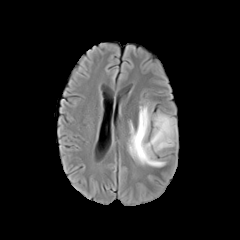
FLAIR magnetic resonance.
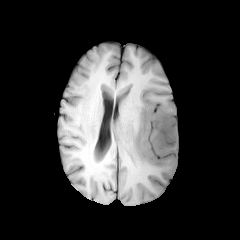
T1-weighted MR.
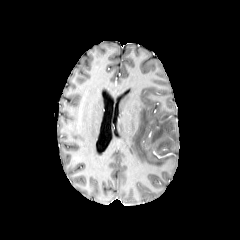
Post-contrast T1-weighted MRI.
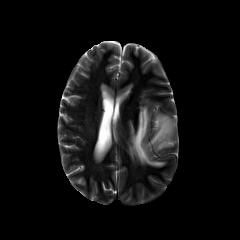
T2-weighted MRI.
{"edema": ["box(126, 99, 177, 167)"]}